Brain, Slice index 92
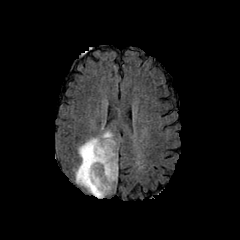
FLAIR MR.
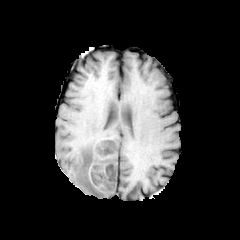
T1-weighted MRI.
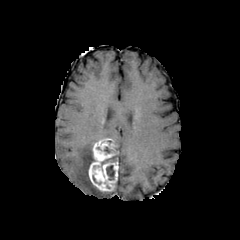
Post-contrast T1-weighted magnetic resonance.
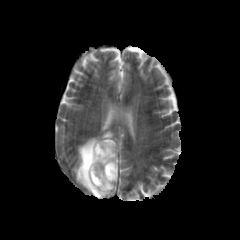
T2-weighted magnetic resonance.
The enhancing tumor appears at box(88, 137, 118, 192). 2 edema regions are bounded by box(100, 130, 113, 138); box(74, 137, 106, 197). The non-enhancing tumor core is located at box(106, 165, 114, 179).